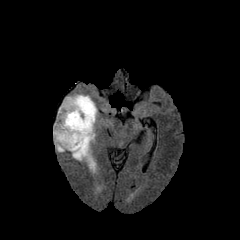
FLAIR MRI.
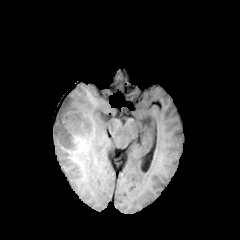
T1-weighted magnetic resonance.
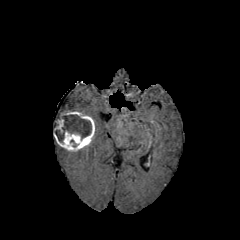
Same slice, post-contrast T1-weighted MR.
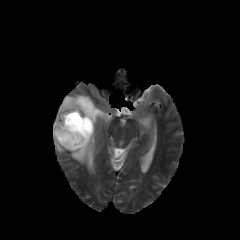
T2-weighted MRI.
enhancing_tumor:
  - (left=53, top=111, right=94, bottom=150)
edema:
  - (left=53, top=135, right=67, bottom=153)
  - (left=60, top=92, right=102, bottom=174)
non-enhancing_tumor_core:
  - (left=59, top=101, right=80, bottom=112)
  - (left=55, top=114, right=91, bottom=142)